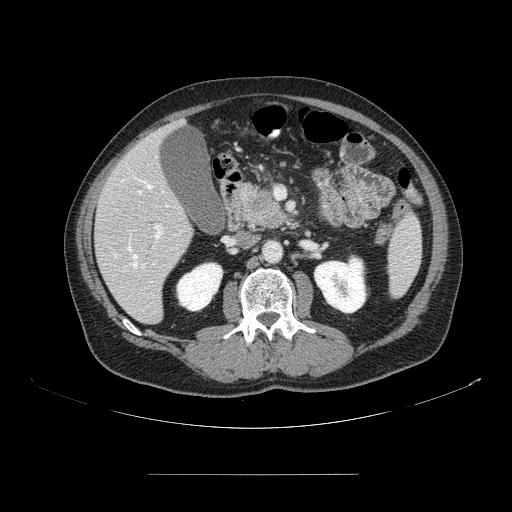 CT image
<segmentation>
  <pancreatic_tumor>left=249, top=192, right=270, bottom=211</pancreatic_tumor>
  <pancreas>left=242, top=186, right=288, bottom=229</pancreas>
</segmentation>